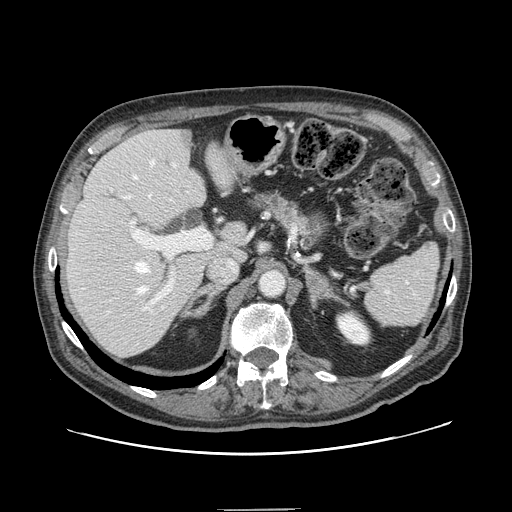 512x512. CT. Abdomen.
{
  "pancreas": [
    "box=[244, 189, 326, 248]"
  ]
}